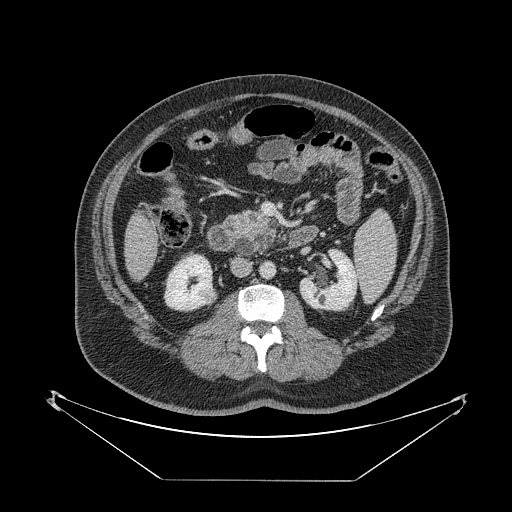

CT

Annotated regions:
* pancreas: {"x1": 226, "y1": 210, "x2": 275, "y2": 255}